FLAIR MRI.
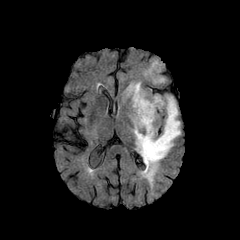
T1-weighted MR image.
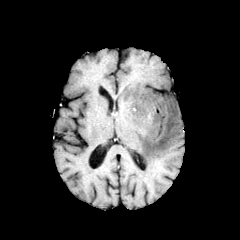
Post-contrast T1-weighted MRI.
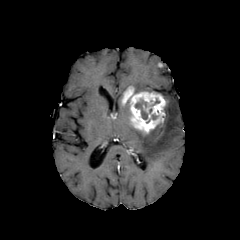
T2-weighted magnetic resonance.
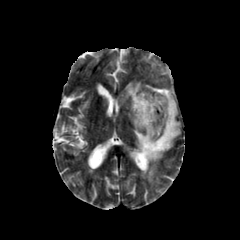
240x240
Enhancing tumor: bounding box <bbox>123, 86, 168, 134</bbox>.
Edema: bounding box <bbox>129, 82, 141, 92</bbox>, <bbox>133, 94, 180, 183</bbox>.